CT | Abdomen 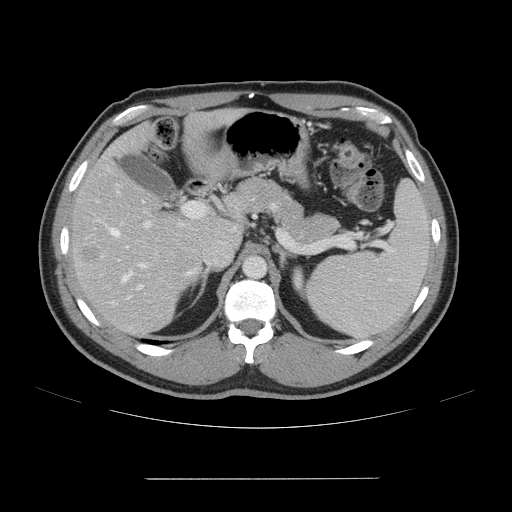

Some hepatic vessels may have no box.
Hepatic vessel: l=110, t=228, r=119, b=235; l=138, t=285, r=141, b=288; l=122, t=271, r=132, b=281; l=178, t=223, r=184, b=225; l=138, t=263, r=145, b=267; l=117, t=189, r=118, b=192; l=116, t=184, r=117, b=186; l=144, t=222, r=149, b=226; l=128, t=296, r=130, b=297; l=126, t=246, r=127, b=247; l=110, t=302, r=116, b=304.
Liver tumor: l=81, t=247, r=101, b=263.